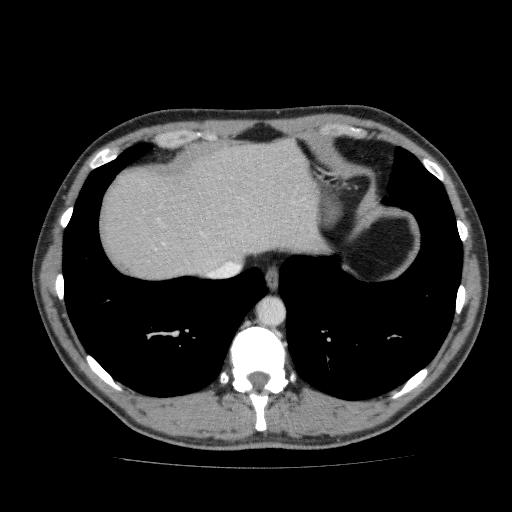
512x512 | Liver | CT
The liver lies within <bbox>100, 138, 331, 279</bbox>.